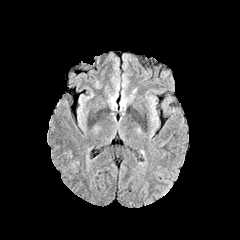
FLAIR MR.
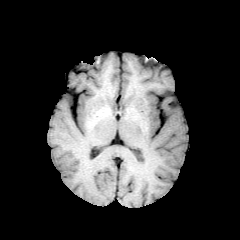
T1-weighted MR image.
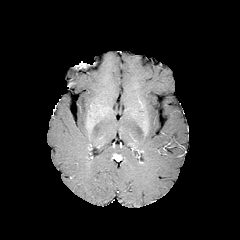
Post-contrast T1-weighted MR.
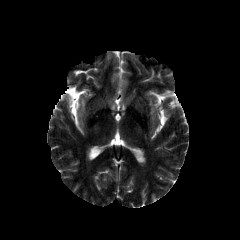
T2-weighted magnetic resonance.
The edema appears at {"x1": 149, "y1": 98, "x2": 156, "y2": 122}.